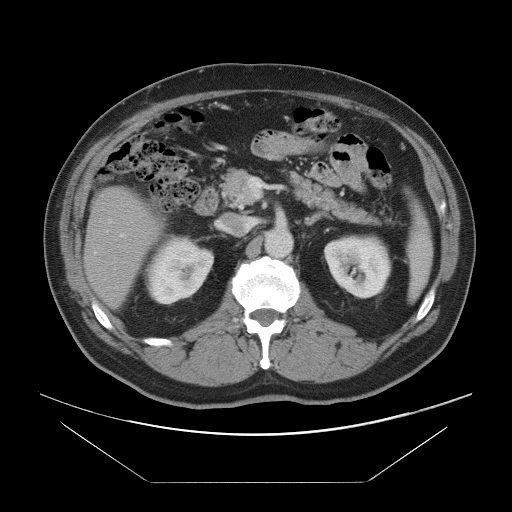 CT scan slice
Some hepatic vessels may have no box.
* hepatic vessel: <box>120,234,123,236</box>